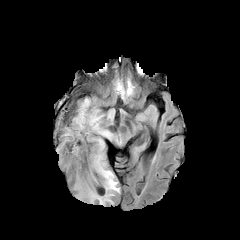
FLAIR MRI.
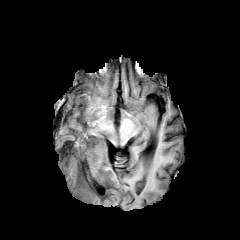
Same slice, T1-weighted magnetic resonance.
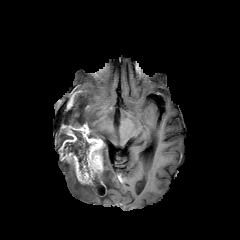
Post-contrast T1-weighted MRI.
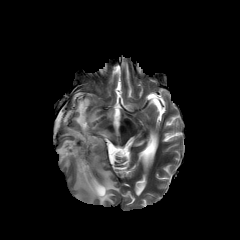
T2-weighted MR of the same slice.
240x240. Head.
3 edema regions appear at (x1=71, y1=97, x2=121, y2=143), (x1=74, y1=158, x2=119, y2=205), (x1=60, y1=128, x2=67, y2=146). 2 non-enhancing tumor core regions are bounded by (x1=62, y1=130, x2=91, y2=173), (x1=68, y1=156, x2=76, y2=175). The enhancing tumor appears at (x1=59, y1=122, x2=104, y2=184).